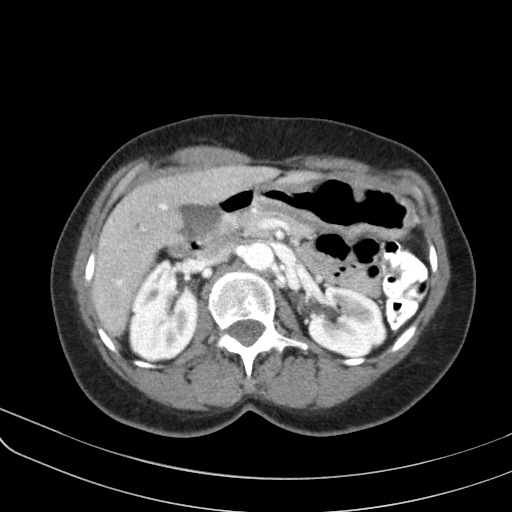

512x512 px. Abdomen. CT.
Segmented structures:
• pancreas: [236, 209, 313, 237]